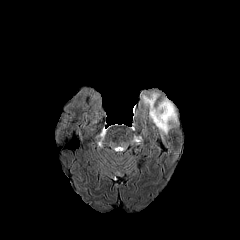
FLAIR magnetic resonance.
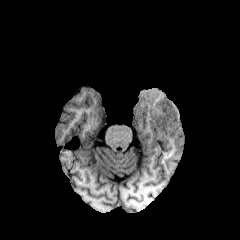
T1-weighted MR image.
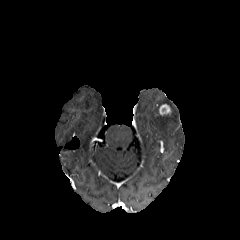
Post-contrast T1-weighted magnetic resonance.
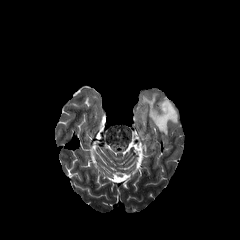
T2-weighted magnetic resonance of the same slice.
Edema — [142,93,177,139].
Enhancing tumor — [159,104,170,115].